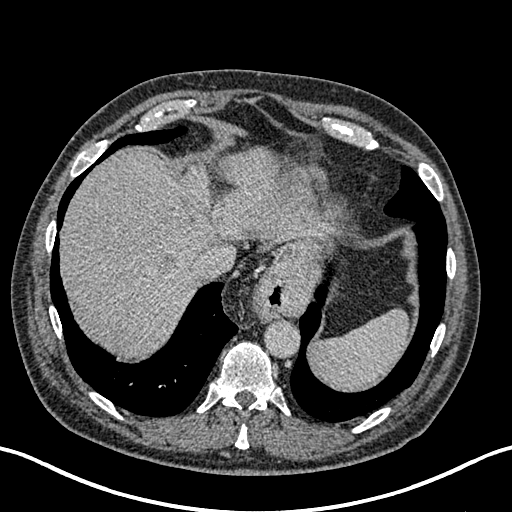 Liver, Computed tomography
liver: rect(60, 147, 314, 355) | focal liver lesion: rect(157, 252, 175, 275); rect(178, 195, 214, 219)